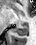 MR image; Medial temporal lobe
posterior_hippocampus:
  - (14,25,27,35)